FLAIR MRI.
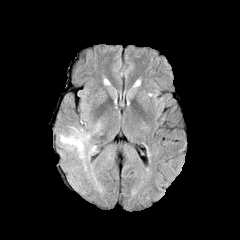
T1-weighted MR image.
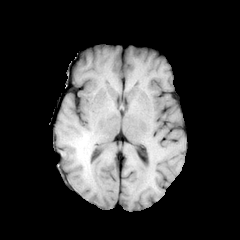
Post-contrast T1-weighted MRI.
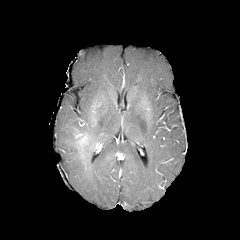
T2-weighted MR image.
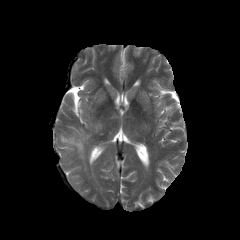
Brain
Edema at [x1=58, y1=126, x2=97, y2=169].
Non-enhancing tumor core at [x1=75, y1=129, x2=87, y2=145].